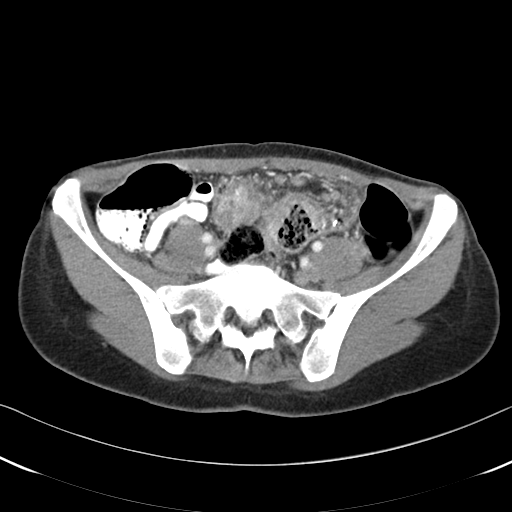

CT

{"colon_tumor": ["212 179 259 229", "264 193 321 239"]}